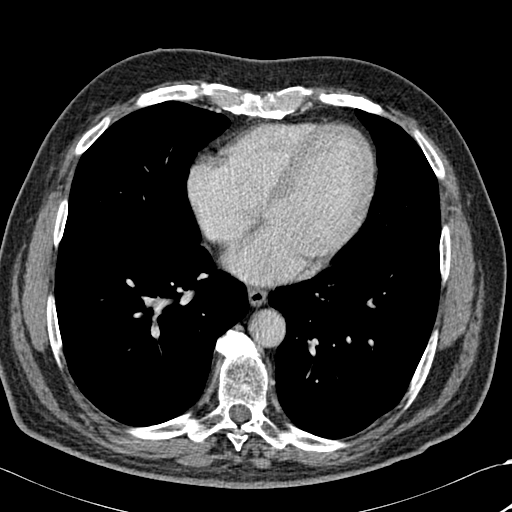
CT image, Chest, 512x512 px

Bone = box(47, 298, 61, 356); box(130, 331, 343, 451); box(54, 201, 67, 244); box(415, 131, 443, 177); box(440, 226, 450, 278); box(137, 83, 381, 118); box(410, 335, 436, 399); box(76, 118, 109, 153).
Lung = box(268, 109, 440, 439); box(54, 101, 249, 426).